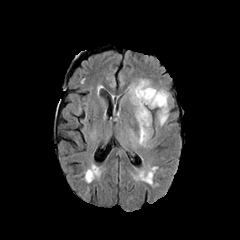
FLAIR MR image.
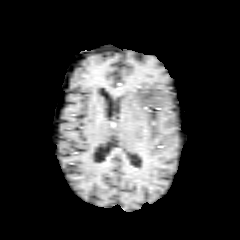
Same slice, T1-weighted MR.
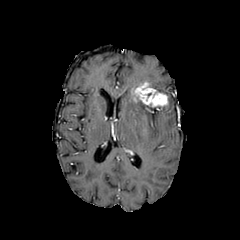
Post-contrast T1-weighted MR.
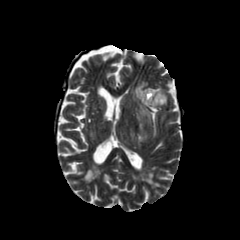
T2-weighted MR image of the same slice.
Head | Image size 240x240
edema:
  - <bbox>128, 79, 169, 146</bbox>
enhancing_tumor:
  - <bbox>135, 88, 166, 105</bbox>